Field of view 380x380 mm, Image size 512x512, Abdomen, CT image 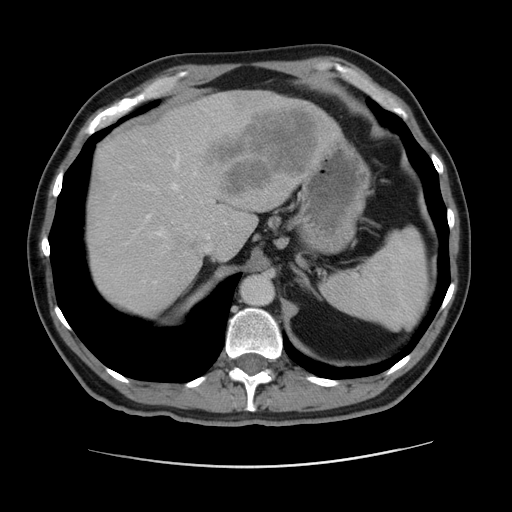 Liver = left=86, top=91, right=330, bottom=317.
Focal liver lesion = left=205, top=105, right=322, bottom=195.